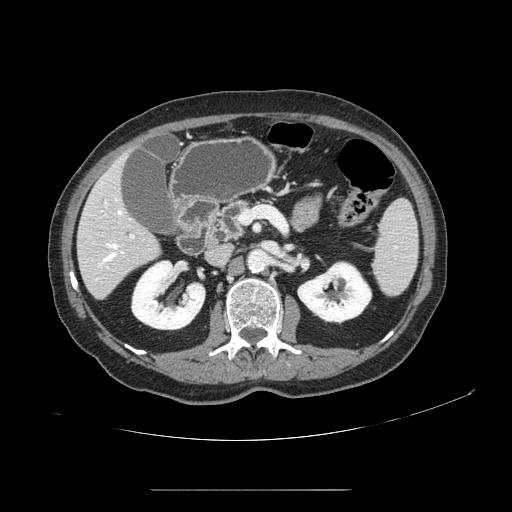

CT scan slice
The pancreas is located at (218, 199, 249, 240).